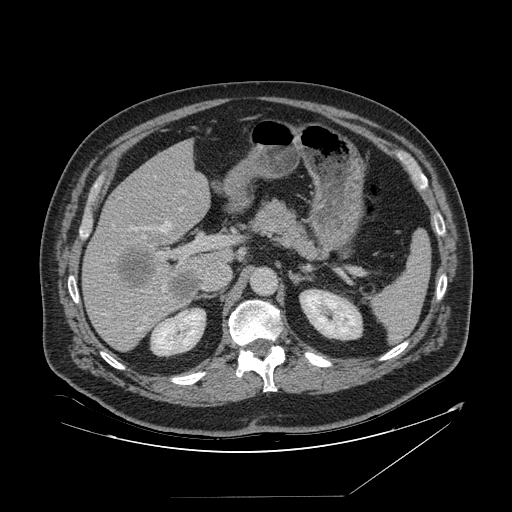 CT; Abdomen
Spleen = box(371, 232, 430, 343).